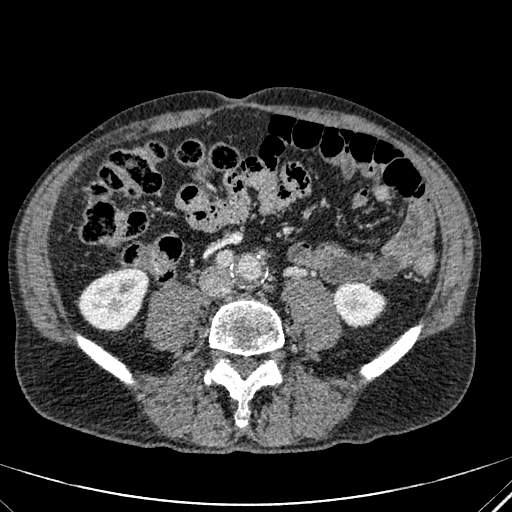 Abdomen. CT slice.

• kidney: 334, 284, 383, 325; 80, 269, 147, 333